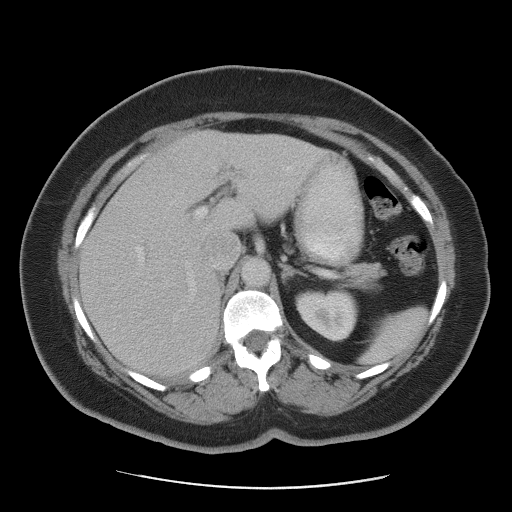

CT slice; Abdomen

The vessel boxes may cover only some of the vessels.
2 hepatic vessel regions are bounded by [x1=196, y1=206, x2=207, y2=217], [x1=136, y1=246, x2=144, y2=261].